Slice index 81, Liver, CT 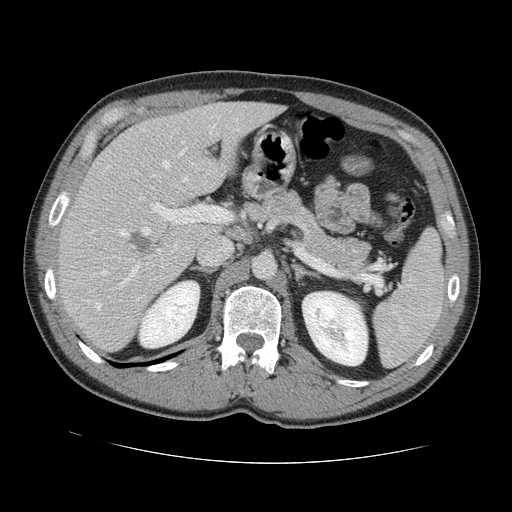
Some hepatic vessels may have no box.
[15/24] hepatic vessel: x1=119 y1=259 x2=139 y2=287, x1=191 y1=163 x2=201 y2=169, x1=142 y1=227 x2=149 y2=234, x1=179 y1=141 x2=186 y2=155, x1=235 y1=126 x2=238 y2=130, x1=209 y1=124 x2=215 y2=134, x1=117 y1=229 x2=128 y2=236, x1=163 y1=161 x2=168 y2=167, x1=181 y1=178 x2=186 y2=182, x1=138 y1=126 x2=144 y2=130, x1=151 y1=174 x2=156 y2=176, x1=135 y1=295 x2=145 y2=302, x1=102 y1=271 x2=106 y2=274, x1=90 y1=231 x2=93 y2=234, x1=96 y1=303 x2=99 y2=309 | liver tumor: x1=130 y1=232 x2=155 y2=256